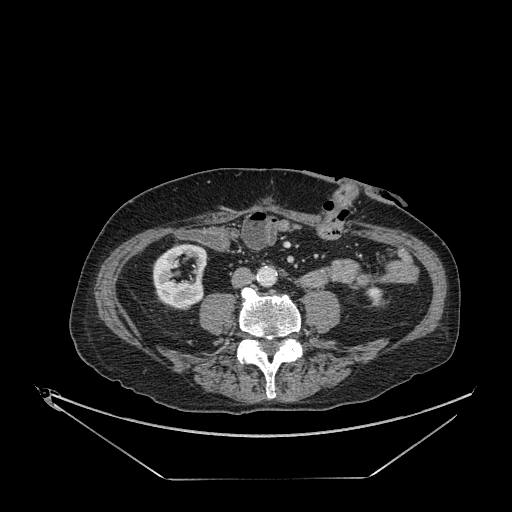
CT slice. Image size 512x512. Abdomen.

- kidney: 367:287:381:304, 153:245:206:307